FLAIR MR.
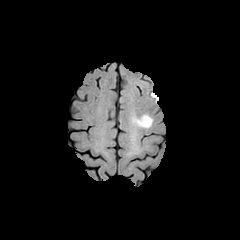
T1-weighted magnetic resonance.
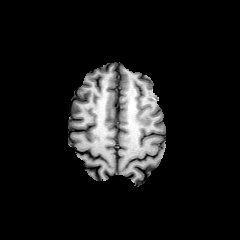
Post-contrast T1-weighted MRI.
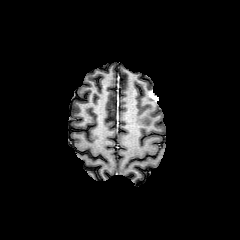
T2-weighted magnetic resonance.
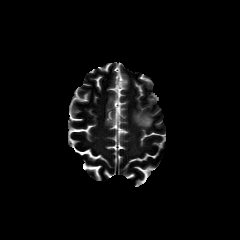
Image size 240x240.
{"edema": ["left=133, top=114, right=152, bottom=128"]}